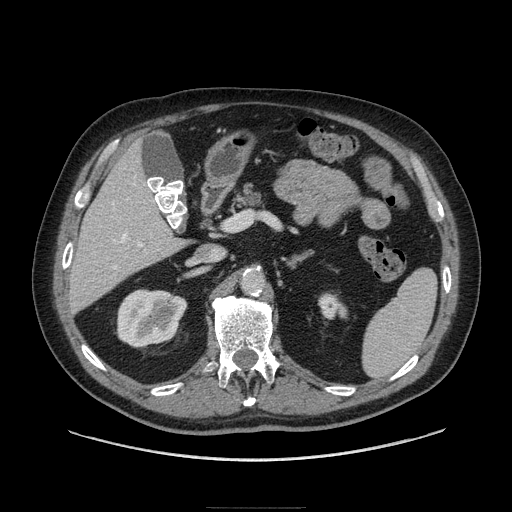
CT slice
<segmentation>
  <pancreatic_tumor>bbox(248, 195, 260, 205)</pancreatic_tumor>
  <pancreas>bbox(232, 183, 267, 213)</pancreas>
</segmentation>